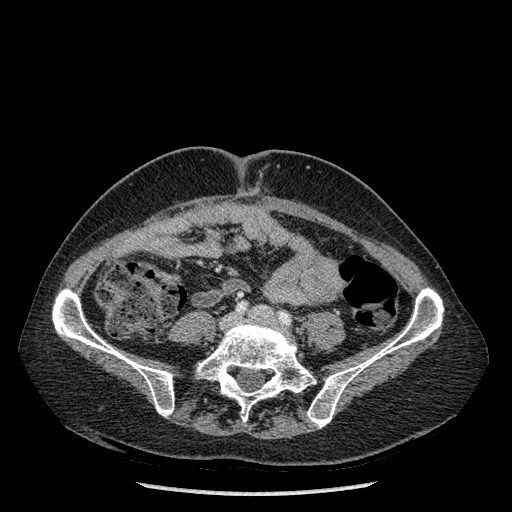 Computed tomography
Segmented structures:
- bone: [307, 287, 443, 428], [196, 315, 316, 421], [52, 288, 174, 417]